FLAIR MR.
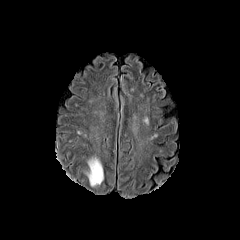
T1-weighted MR.
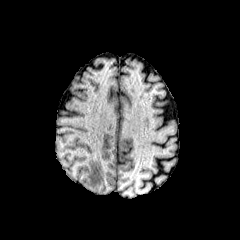
Post-contrast T1-weighted MR.
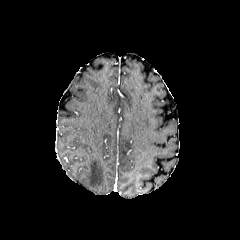
T2-weighted magnetic resonance.
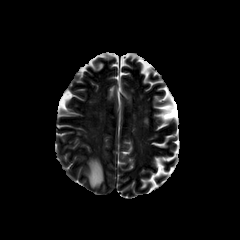
Head
Edema: <box>87,159,103,187</box>.